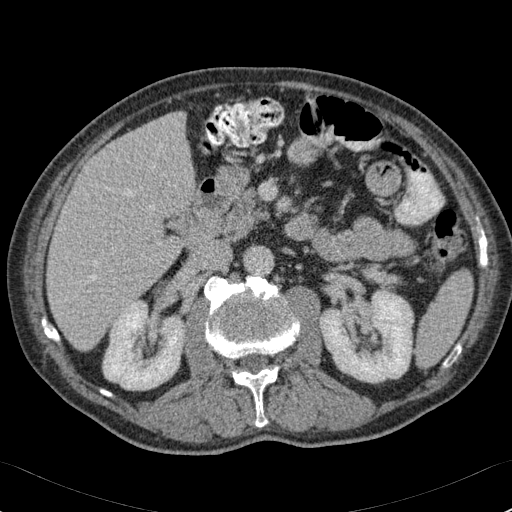 Abdomen, CT scan slice
kidney:
  - x1=103 y1=301 x2=184 y2=389
  - x1=320 y1=290 x2=413 y2=382
liver:
  - x1=47 y1=113 x2=194 y2=350